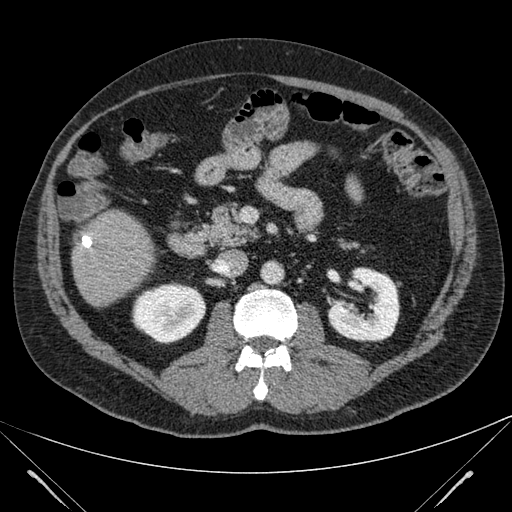

Liver | Computed tomography
Liver = <bbox>72, 210, 153, 306</bbox>.
Kidney = <bbox>134, 285, 204, 341</bbox>, <bbox>329, 268, 398, 340</bbox>.